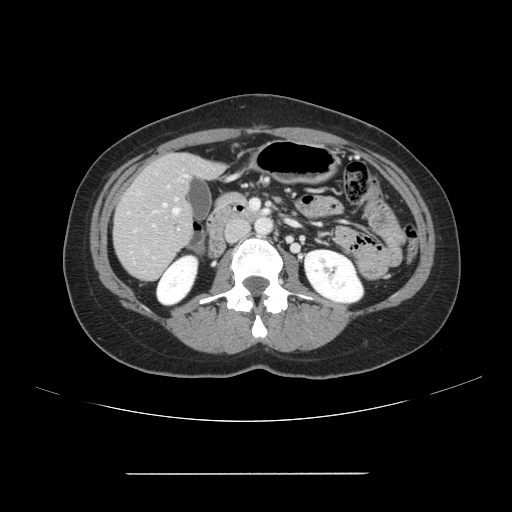 CT scan slice; Abdomen
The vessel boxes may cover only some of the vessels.
2 hepatic vessel regions appear at 163:204:166:205, 173:208:178:213.